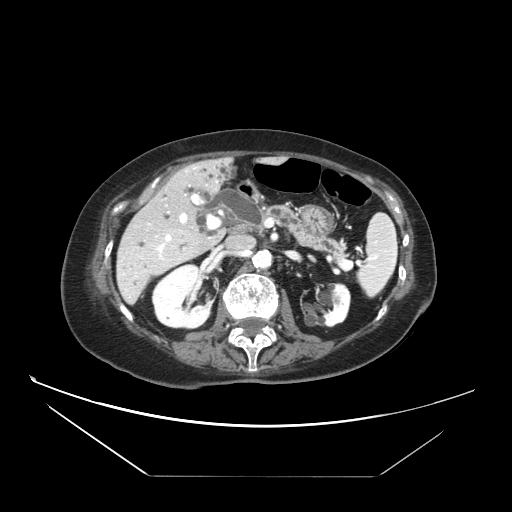
512x512, Computed tomography
Annotated regions:
* pancreas: 266, 206, 345, 262